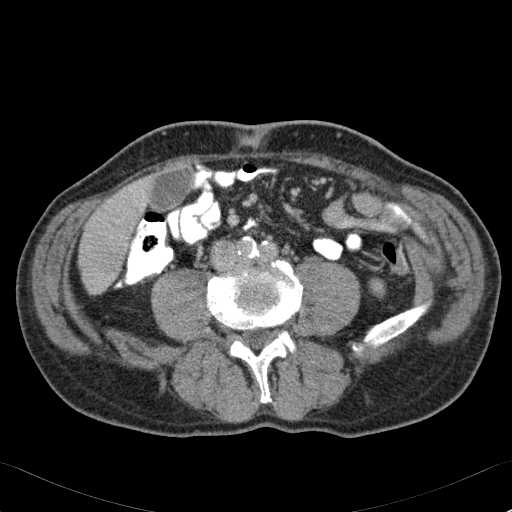

CT image. Image size 512x512. <segmentation>
  <liver>box(80, 177, 148, 293)</liver>
</segmentation>